Slice index 32; CT scan slice 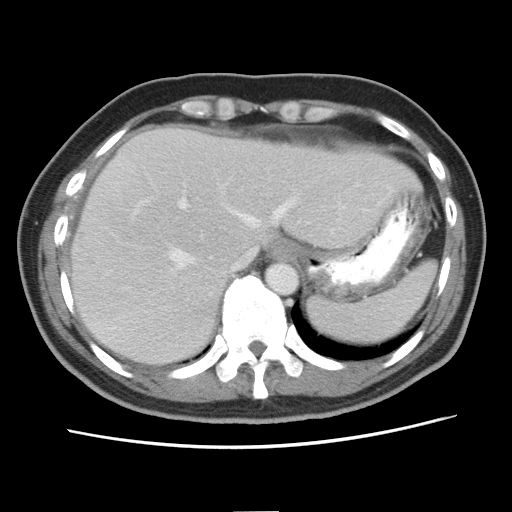 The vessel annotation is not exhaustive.
hepatic_vessel:
  - (x1=233, y1=212, x2=259, y2=228)
  - (x1=171, y1=270, x2=172, y2=272)
  - (x1=227, y1=209, x2=231, y2=212)
  - (x1=170, y1=250, x2=193, y2=268)
  - (x1=210, y1=257, x2=211, y2=258)
  - (x1=338, y1=204, x2=339, y2=208)
  - (x1=178, y1=198, x2=186, y2=208)
  - (x1=133, y1=200, x2=147, y2=214)
  - (x1=273, y1=201, x2=293, y2=220)
  - (x1=355, y1=183, x2=358, y2=186)